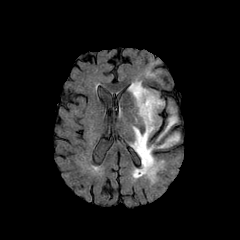
FLAIR MRI.
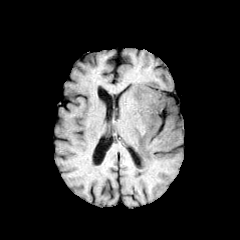
T1-weighted MR of the same slice.
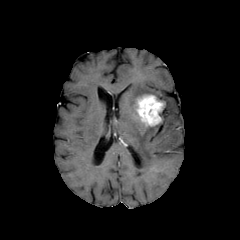
Post-contrast T1-weighted magnetic resonance.
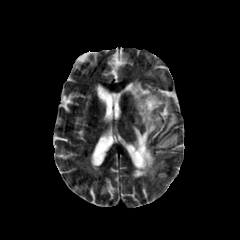
T2-weighted MR.
3 edema regions appear at (left=158, top=101, right=178, bottom=140), (left=129, top=125, right=179, bottom=178), (left=128, top=81, right=159, bottom=100). The enhancing tumor appears at (left=135, top=94, right=165, bottom=128).